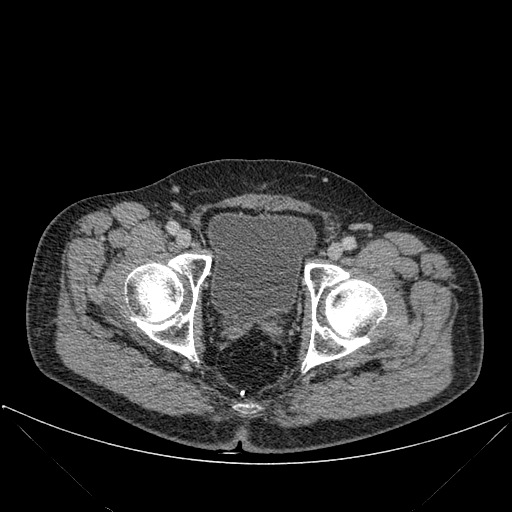
512x512 px. CT. Lower abdomen.

3 bone regions are bounded by box=[235, 404, 257, 412]; box=[125, 254, 211, 360]; box=[302, 263, 386, 372]. The urinary bladder is bounded by box=[207, 211, 316, 324].